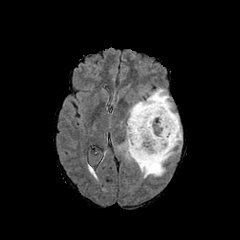
FLAIR MR.
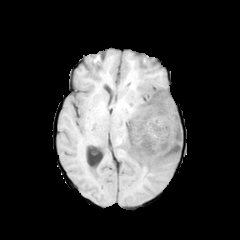
T1-weighted MR image.
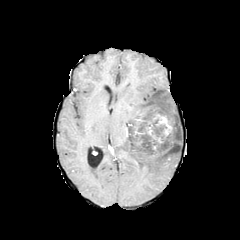
Post-contrast T1-weighted MR.
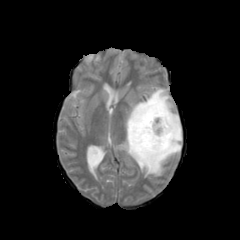
T2-weighted MR of the same slice.
240x240 | Head
{
  "edema": [
    "x1=117 y1=87 x2=181 y2=177"
  ],
  "enhancing_tumor": [
    "x1=156 y1=114 x2=172 y2=135"
  ],
  "non-enhancing_tumor_core": [
    "x1=127 y1=96 x2=179 y2=157"
  ]
}